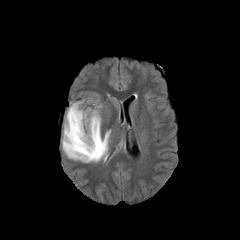
FLAIR MR.
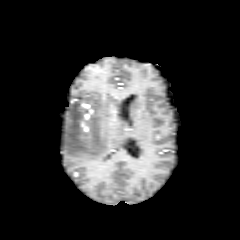
T1-weighted MRI of the same slice.
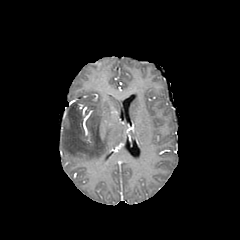
Post-contrast T1-weighted MR image.
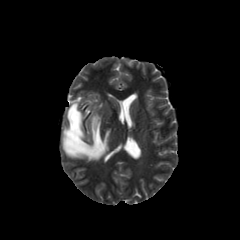
T2-weighted MR image.
Image size 240x240, Head
The edema is located at [x1=62, y1=102, x2=110, y2=162].